FLAIR MR.
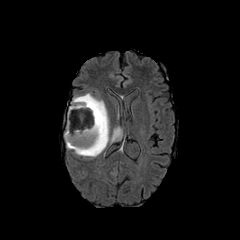
T1-weighted MRI.
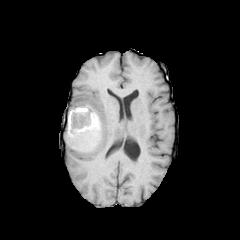
Post-contrast T1-weighted MR image.
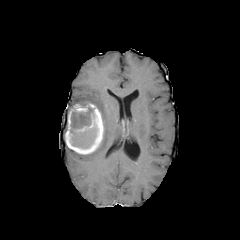
T2-weighted MR image.
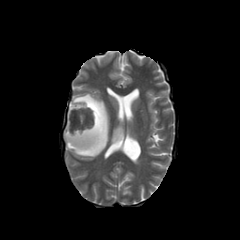
<segmentation>
  <edema>69 93 122 158</edema>
  <enhancing_tumor>64 103 103 154, 76 137 87 143</enhancing_tumor>
  <non-enhancing_tumor_core>70 101 95 146</non-enhancing_tumor_core>
</segmentation>